Slice index 33, Brain
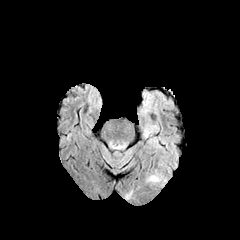
FLAIR magnetic resonance.
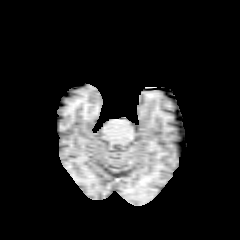
T1-weighted MRI.
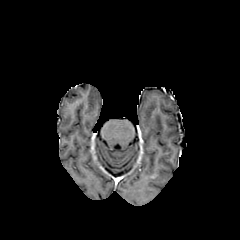
Post-contrast T1-weighted MR.
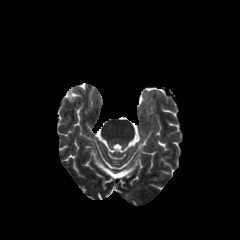
Same slice, T2-weighted MRI.
The edema is located at x1=147, y1=171, x2=165, y2=183.